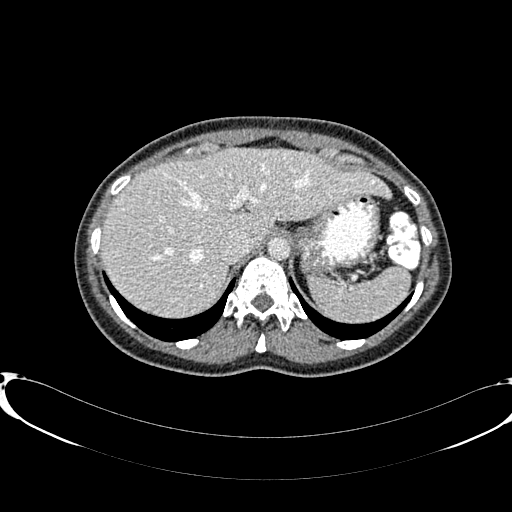
CT image. {"liver": ["bbox(102, 149, 390, 315)"]}